FLAIR MRI.
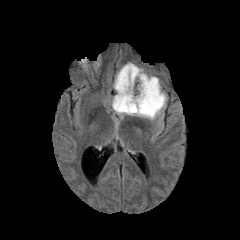
T1-weighted MRI.
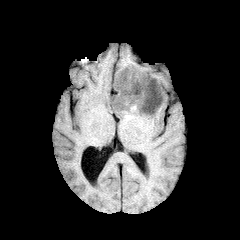
Post-contrast T1-weighted magnetic resonance.
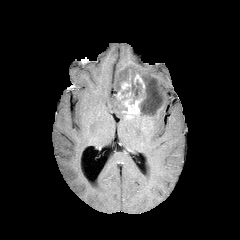
T2-weighted magnetic resonance.
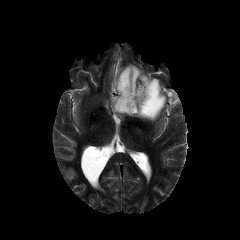
240x240
Edema: bounding box [x1=109, y1=62, x2=169, y2=123].
Enhancing tumor: bounding box [x1=117, y1=92, x2=141, y2=113], [x1=120, y1=81, x2=131, y2=91].
Non-enhancing tumor core: bounding box [x1=115, y1=96, x2=127, y2=111], [x1=120, y1=72, x2=156, y2=113].